Slice 162 of 836, CT image
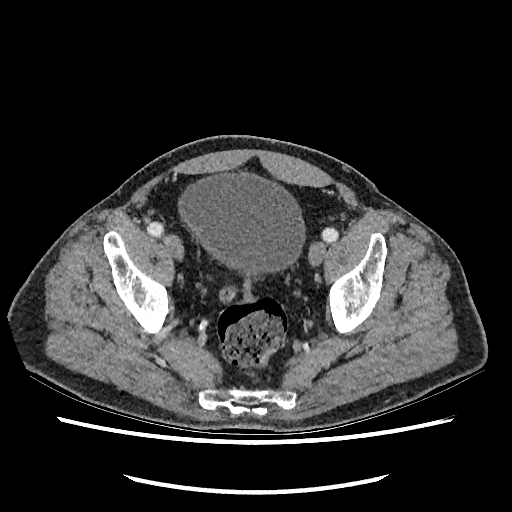
urinary_bladder:
  - x1=181, y1=172, x2=305, y2=276